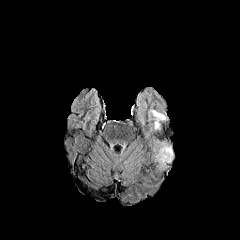
FLAIR MRI.
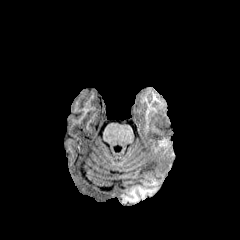
Same slice, T1-weighted MRI.
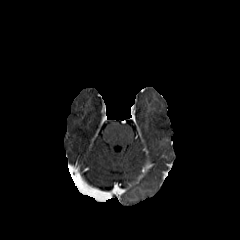
Post-contrast T1-weighted magnetic resonance.
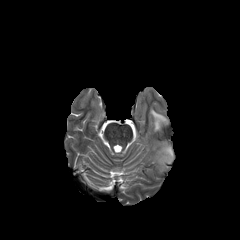
T2-weighted MRI of the same slice.
240x240, Head
Edema — 149:109:166:131, 151:141:174:170.